Slice 54 of 155
FLAIR magnetic resonance.
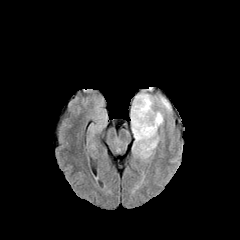
T1-weighted MR.
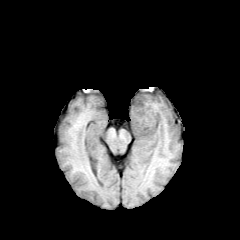
Post-contrast T1-weighted MR.
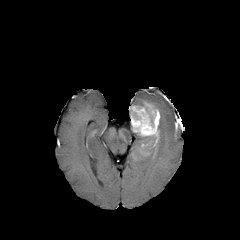
T2-weighted magnetic resonance.
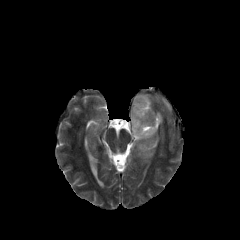
Segmented structures:
- edema: [132,133,160,161], [132,89,171,130]
- non-enhancing tumor core: [135,100,151,113], [139,147,151,156]
- enhancing tumor: [130,103,159,136]